CT slice

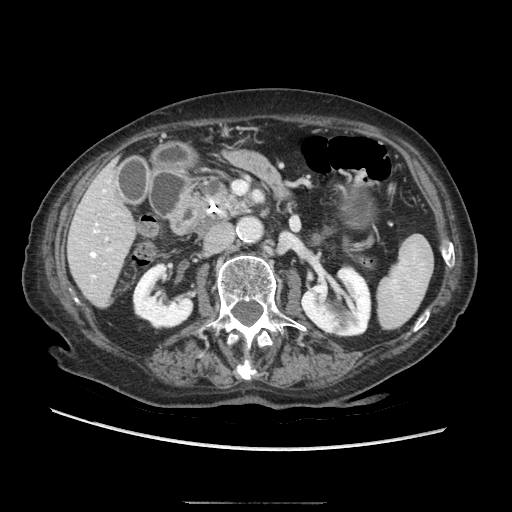

Pancreas: bbox=[201, 179, 248, 216].